Thorax; Computed tomography; Field of view 700 mm wide, 3.27 mm slice spacing
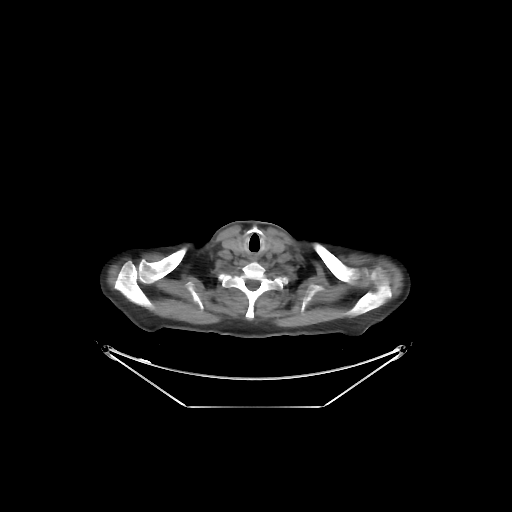

Lung: bounding box <bbox>249, 234, 259, 251</bbox>.
Bone: bounding box <bbox>193, 293, 199, 302</bbox>, <bbox>115, 248, 185, 308</bbox>, <bbox>219, 262, 287, 317</bbox>, <bbox>315, 244, 390, 314</bbox>.